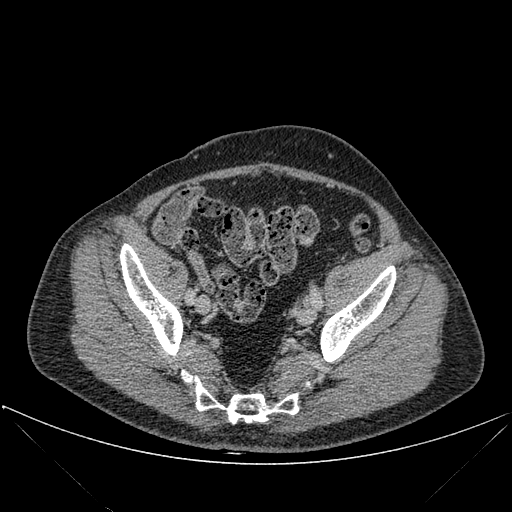 512x512. CT scan slice.
<segmentation>
  <bone>320 266 395 361, 181 370 298 423, 120 244 182 355</bone>
</segmentation>